Computed tomography, Abdomen 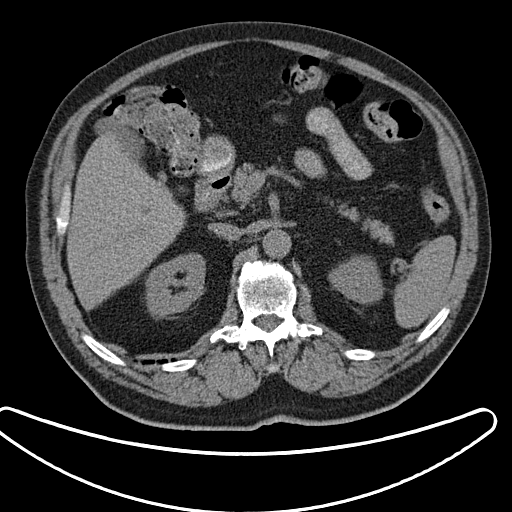 Segmented structures:
* spleen: region(395, 237, 453, 325)